CT scan slice | Abdomen

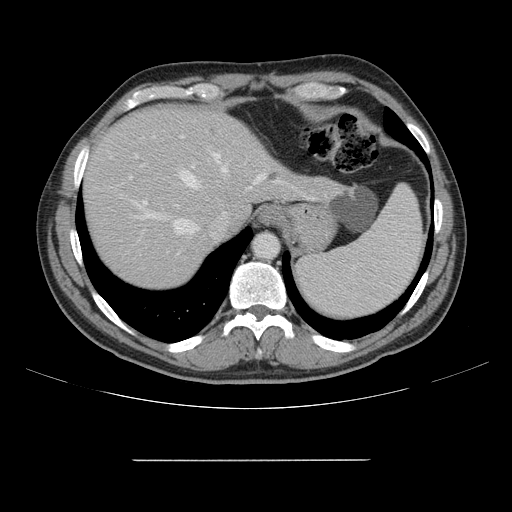

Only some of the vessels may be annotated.
14 hepatic vessel regions appear at (141, 164, 144, 165), (221, 166, 226, 172), (129, 176, 131, 179), (212, 153, 219, 161), (132, 201, 165, 218), (247, 186, 250, 189), (253, 175, 265, 182), (152, 136, 154, 137), (135, 155, 137, 158), (180, 136, 182, 137), (191, 165, 193, 167), (273, 180, 281, 182), (180, 171, 199, 188), (174, 220, 197, 233).